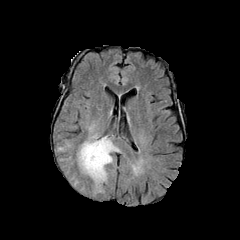
FLAIR MRI.
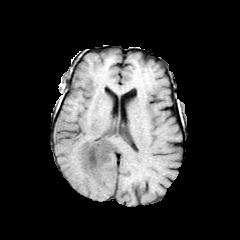
T1-weighted MRI of the same slice.
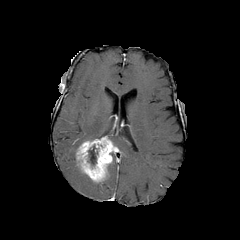
Post-contrast T1-weighted magnetic resonance.
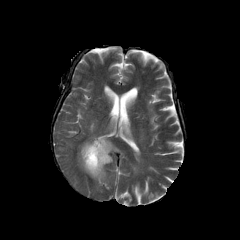
T2-weighted MR image of the same slice.
Brain
non-enhancing tumor core: [x1=88, y1=146, x2=96, y2=165] | edema: [x1=73, y1=119, x2=102, y2=162], [x1=91, y1=151, x2=116, y2=196], [x1=108, y1=134, x2=122, y2=152] | enhancing tumor: [x1=77, y1=136, x2=118, y2=181]